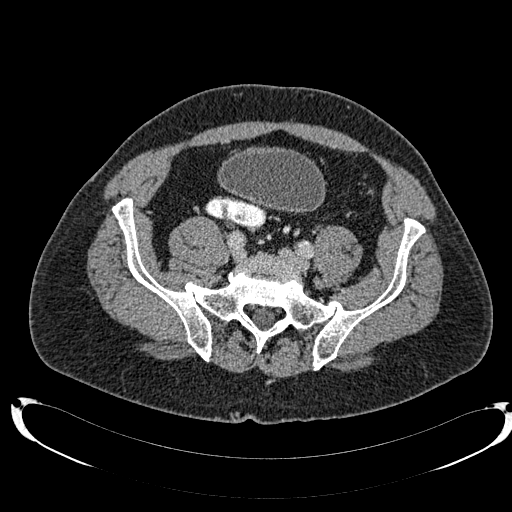 Pelvis. Computed tomography. Annotated regions:
- urinary bladder: left=222, top=150, right=325, bottom=209